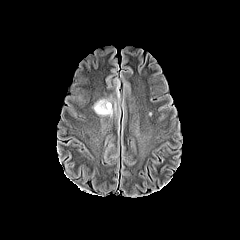
FLAIR MR image.
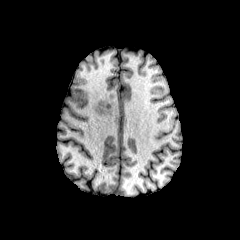
Same slice, T1-weighted MR image.
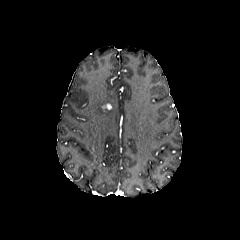
Post-contrast T1-weighted magnetic resonance.
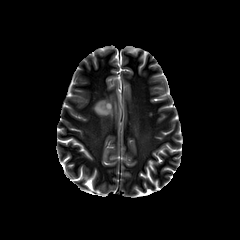
T2-weighted MR.
Head
<segmentation>
  <edema>bbox=[93, 96, 117, 117]</edema>
</segmentation>